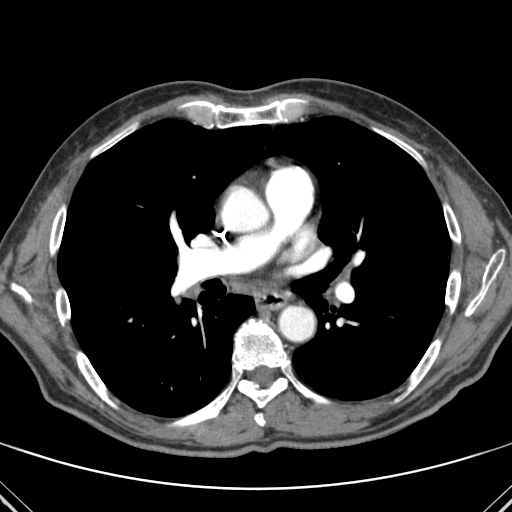
CT image
Lung — [x1=57, y1=116, x2=450, y2=416].
Bone — [x1=50, y1=205, x2=65, y2=255], [x1=91, y1=128, x2=133, y2=157], [x1=76, y1=352, x2=116, y2=407], [x1=11, y1=283, x2=31, y2=302], [x1=407, y1=339, x2=440, y2=392], [x1=374, y1=128, x2=421, y2=159], [x1=169, y1=319, x2=329, y2=426], [x1=465, y1=254, x2=502, y2=315], [x1=56, y1=290, x2=70, y2=325], [x1=445, y1=270, x2=460, y2=312], [x1=171, y1=280, x2=185, y2=296], [x1=183, y1=98, x2=302, y2=128], [x1=254, y1=413, x2=265, y2=425], [x1=444, y1=204, x2=460, y2=243].